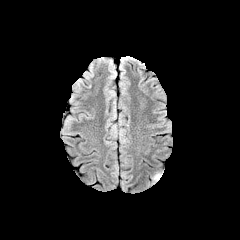
FLAIR magnetic resonance.
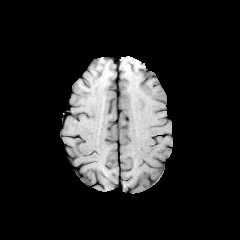
T1-weighted MR image of the same slice.
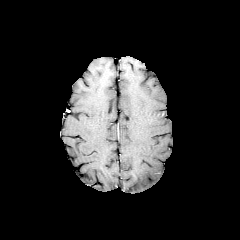
Post-contrast T1-weighted MRI.
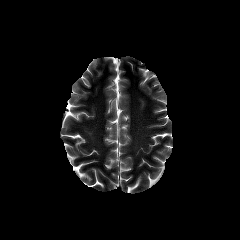
Same slice, T2-weighted MR image.
Brain; Image size 240x240
The edema is bounded by region(151, 170, 163, 183).